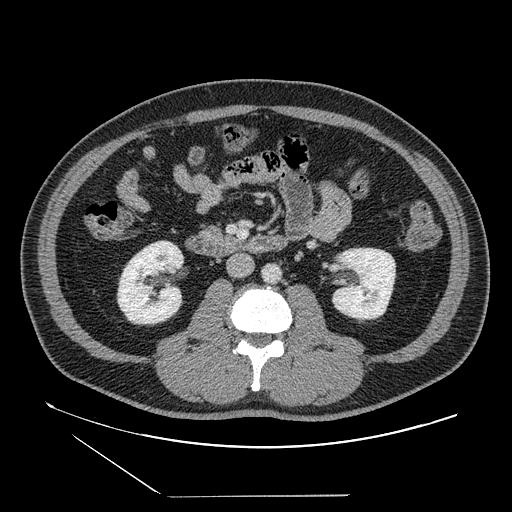

512x512 px, CT

• pancreas: 194, 223, 241, 256